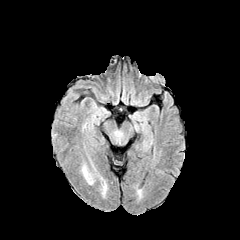
FLAIR magnetic resonance.
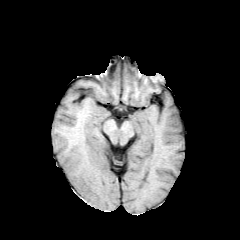
T1-weighted magnetic resonance.
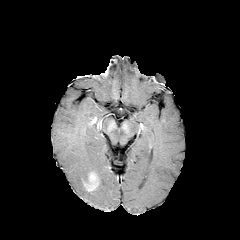
Post-contrast T1-weighted MR image.
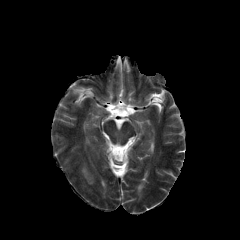
T2-weighted magnetic resonance.
Head; 240x240
The edema is located at (x1=82, y1=165, x2=93, y2=184).